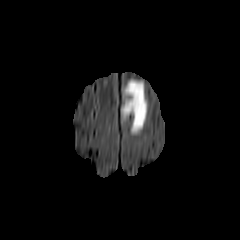
FLAIR MR.
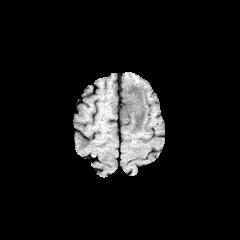
Same slice, T1-weighted MR.
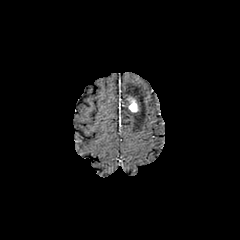
Same slice, post-contrast T1-weighted MR image.
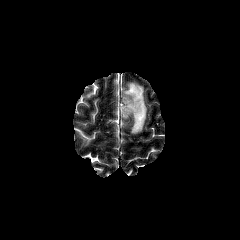
Same slice, T2-weighted MR.
240x240 px; Brain
{"edema": ["120 79 147 134"], "enhancing_tumor": ["128 97 137 112"]}